240x240; Slice 109/155
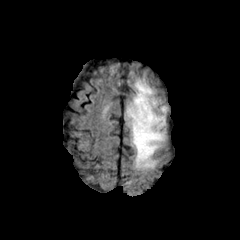
FLAIR MRI.
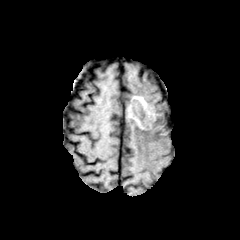
T1-weighted MRI.
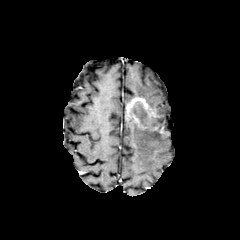
Same slice, post-contrast T1-weighted MR.
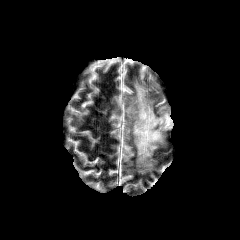
Same slice, T2-weighted MRI.
Non-enhancing tumor core at 126:101:165:130.
Enhancing tumor at 126:97:148:117.
Edema at 125:108:167:169, 131:78:168:125.